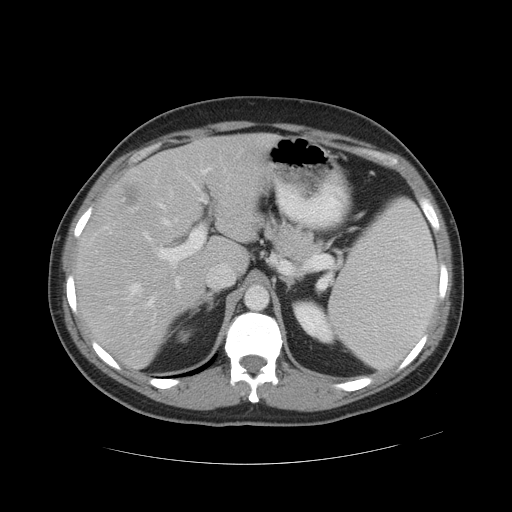
512x512 px. CT slice. Abdomen. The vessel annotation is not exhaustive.
<segmentation>
  <liver_tumor>x1=122, y1=186, x2=138, y2=208</liver_tumor>
  <hepatic_vessel>x1=147, y1=296, x2=154, y2=306; x1=158, y1=226, x2=204, y2=262; x1=199, y1=194, x2=205, y2=201; x1=127, y1=295, x2=130, y2=298; x1=186, y1=176, x2=199, y2=191; x1=200, y1=167, x2=210, y2=174; x1=162, y1=219, x2=170, y2=224; x1=143, y1=231, x2=151, y2=240; x1=175, y1=276, x2=181, y2=287; x1=175, y1=218, x2=177, y2=221; x1=130, y1=283, x2=140, y2=294; x1=173, y1=273, x2=174, y2=275; x1=224, y1=169, x2=225, y2=171</hepatic_vessel>
</segmentation>